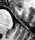 MR. {"anterior_hippocampus": ["<bbox>15, 6, 23, 10</bbox>"]}